CT slice, Slice 42 of 138 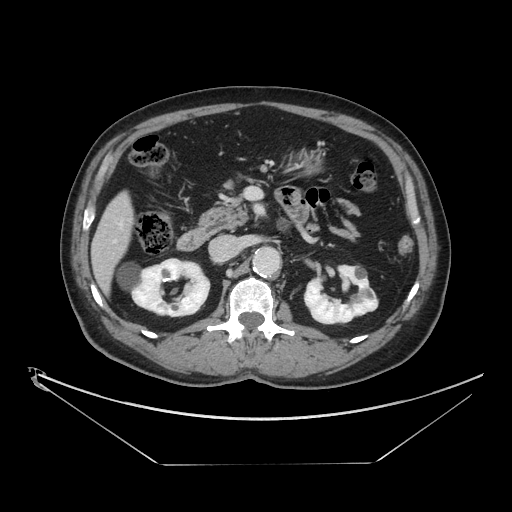

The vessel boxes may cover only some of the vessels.
Hepatic vessel: box=[118, 222, 122, 228]; box=[113, 240, 116, 242].